CT scan slice. Slice 133/156. 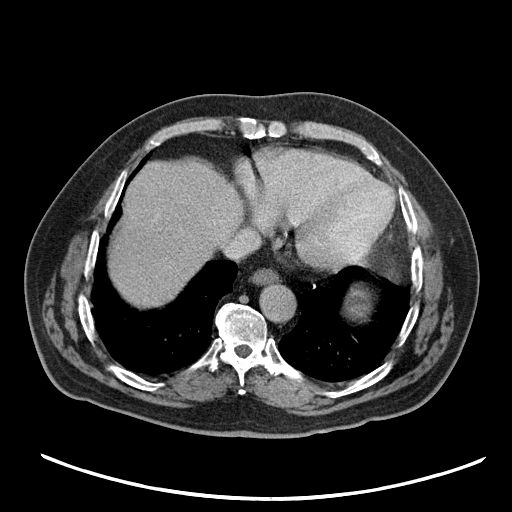
The spleen is located at (349,290,369,319).